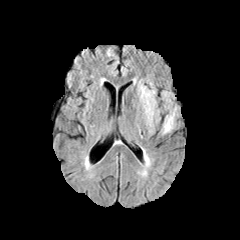
FLAIR MR image.
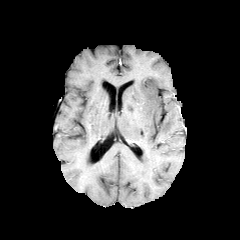
T1-weighted magnetic resonance.
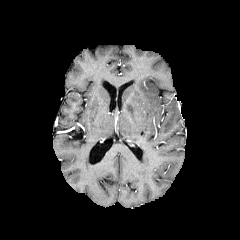
Same slice, post-contrast T1-weighted MR.
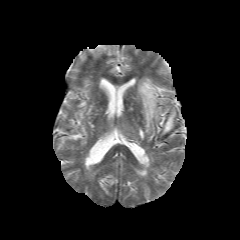
T2-weighted MRI of the same slice.
Brain | Image size 240x240
edema: [161, 90, 177, 133], [138, 79, 157, 133]